Brain. Field of view 240x240 mm. Slice index 89. 240x240.
FLAIR MR image.
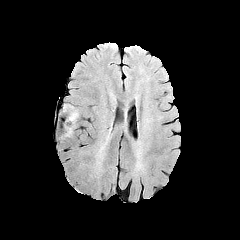
T1-weighted MR image.
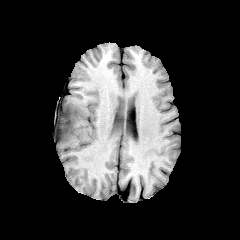
Post-contrast T1-weighted magnetic resonance.
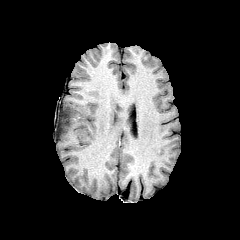
T2-weighted MR.
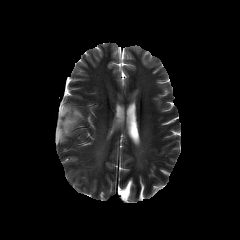
edema: <box>62,104,78,136</box> | non-enhancing tumor core: <box>64,124,71,135</box>